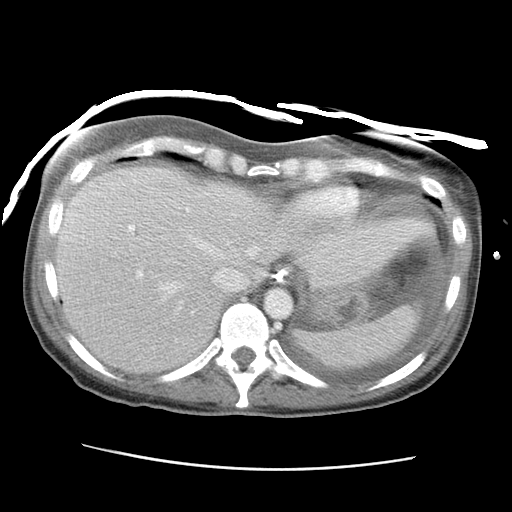

CT scan slice | Liver

The liver lies within x1=54, y1=165, x2=433, y2=372.